Liver | CT scan slice | Field of view 320x320 mm
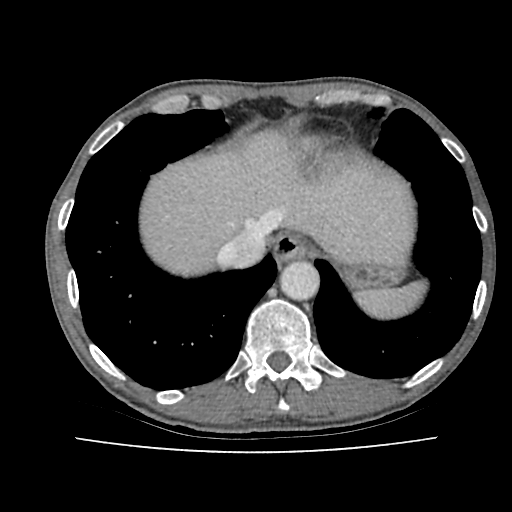 Segmented structures:
* liver: x1=140, y1=132, x2=416, y2=275